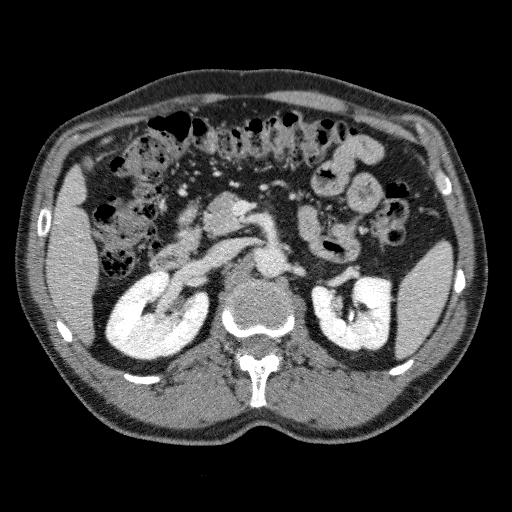 512x512 | CT image
The liver lies within bbox(46, 164, 98, 343). 2 kidney regions appear at bbox(312, 277, 389, 349); bbox(107, 271, 207, 358).